FLAIR magnetic resonance.
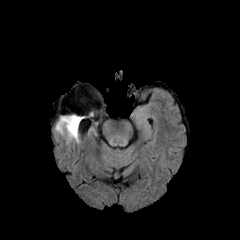
T1-weighted MRI.
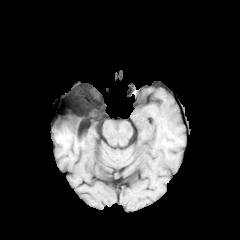
Post-contrast T1-weighted magnetic resonance.
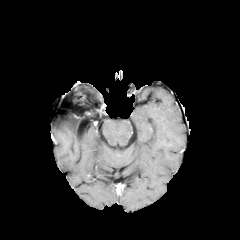
T2-weighted MRI.
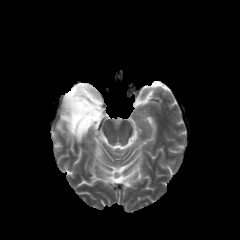
Brain; 240x240 px
<segmentation>
  <non-enhancing_tumor_core>(62, 110, 101, 133)</non-enhancing_tumor_core>
  <edema>(54, 116, 81, 144)</edema>
</segmentation>